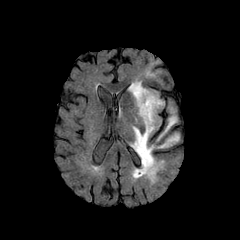
FLAIR MRI.
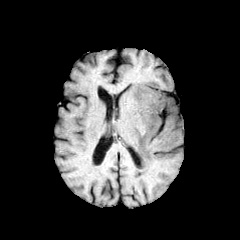
Same slice, T1-weighted magnetic resonance.
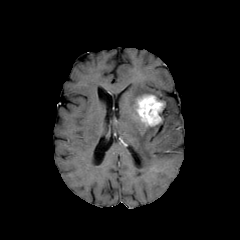
Post-contrast T1-weighted magnetic resonance.
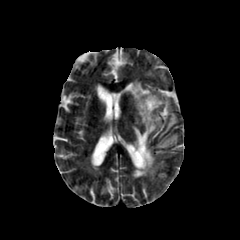
Same slice, T2-weighted MR.
Image size 240x240
Enhancing tumor = x1=135 y1=94 x2=165 y2=128.
Edema = x1=128 y1=81 x2=159 y2=100, x1=129 y1=125 x2=179 y2=178, x1=158 y1=101 x2=178 y2=140.